Slice index 453; CT; Field of view 496x496 mm
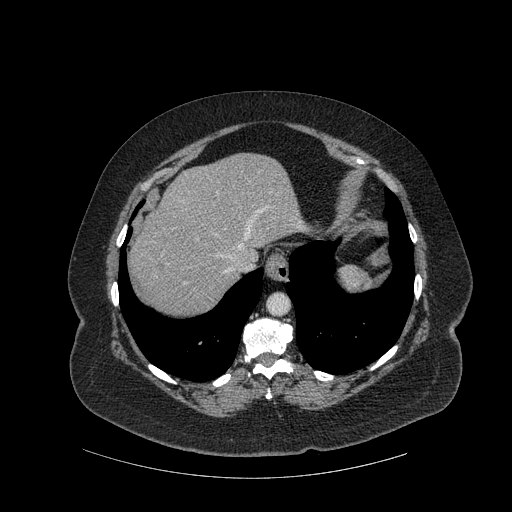
<segmentation>
  <lung>118,227,262,381; 286,189,414,374</lung>
  <liver>131,153,305,317</liver>
  <bone>149,365,175,383; 111,282,118,305; 414,275,421,298; 409,224,416,242; 314,371,332,380; 371,346,397,369; 213,374,230,386; 253,359,292,378; 243,319,292,361</bone>
  <hepatic_lesion>156,262,164,270</hepatic_lesion>
</segmentation>